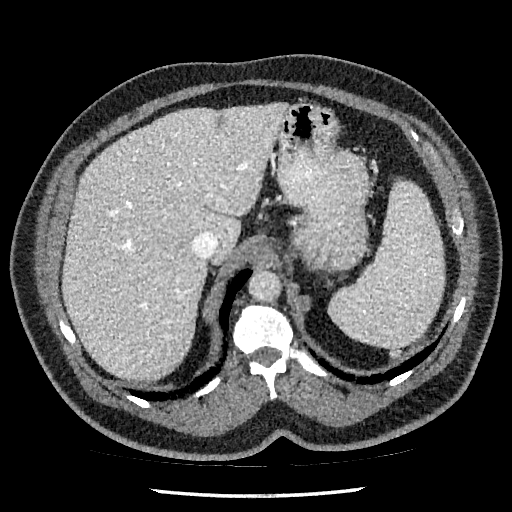 CT, Liver
Liver: bounding box 62, 103, 287, 380.
Focal liver lesion: bounding box 216, 116, 226, 130.